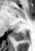
MRI
posterior_hippocampus:
  - box(13, 30, 26, 41)